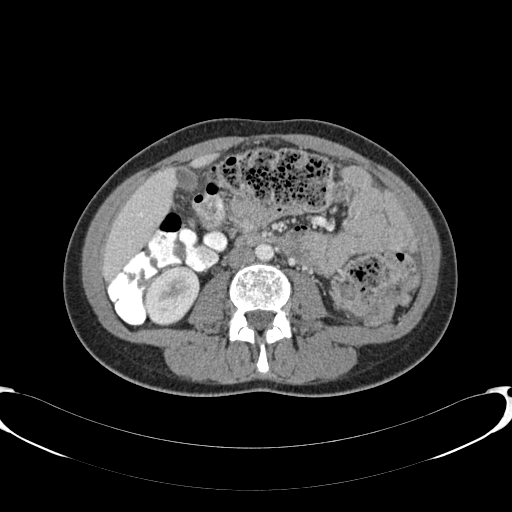
Computed tomography. 512x512 px. Kidney: 145 268 198 322.
Liver: 190 152 218 167, 102 168 176 280.